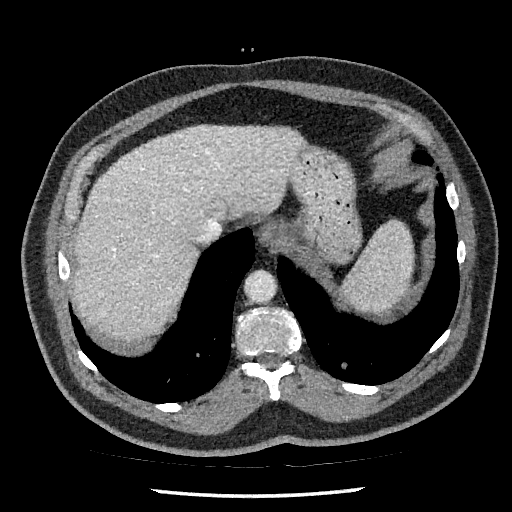
CT image
Liver: bounding box rect(73, 127, 303, 339).